CT scan slice, Pelvis, 512x512
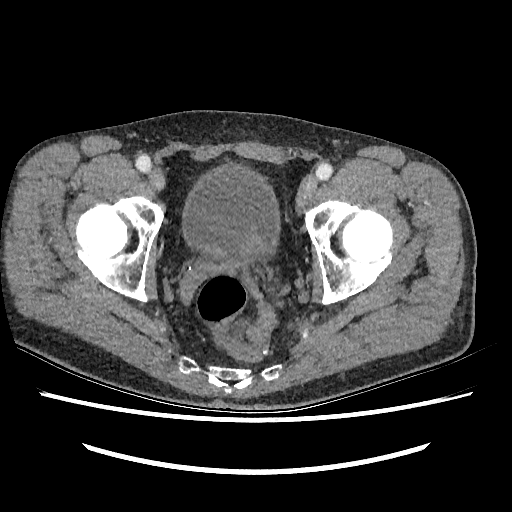 Urinary bladder: (182,169,276,262).